Slice 34 of 38 | Abdomen | CT slice 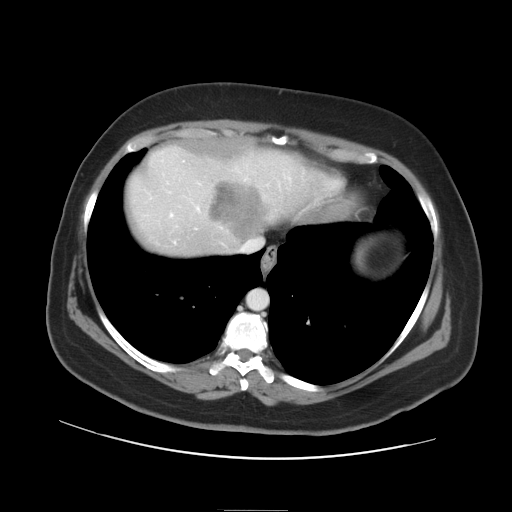 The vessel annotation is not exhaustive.
<segmentation>
  <hepatic_vessel>240 238 262 251, 169 213 173 217</hepatic_vessel>
  <liver_tumor>212 184 264 238</liver_tumor>
</segmentation>